Image size 512x512; CT; Slice index 232
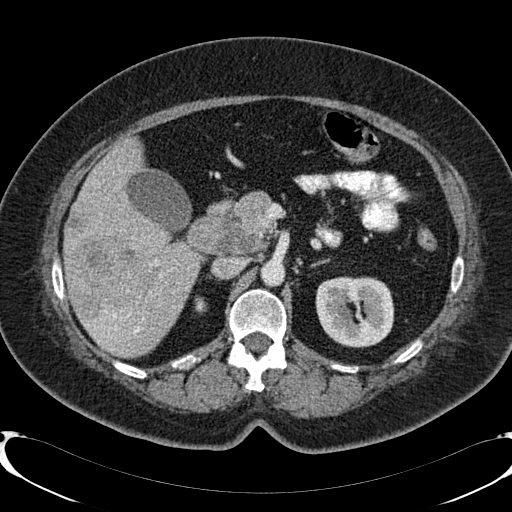

<segmentation>
  <liver>rect(66, 141, 199, 357)</liver>
  <liver_lesion>rect(72, 211, 161, 317)</liver_lesion>
  <kidney>rect(317, 278, 392, 346); rect(189, 292, 210, 317)</kidney>
</segmentation>